Computed tomography. Pelvis. Slice 148 of 574. Image size 512x512.
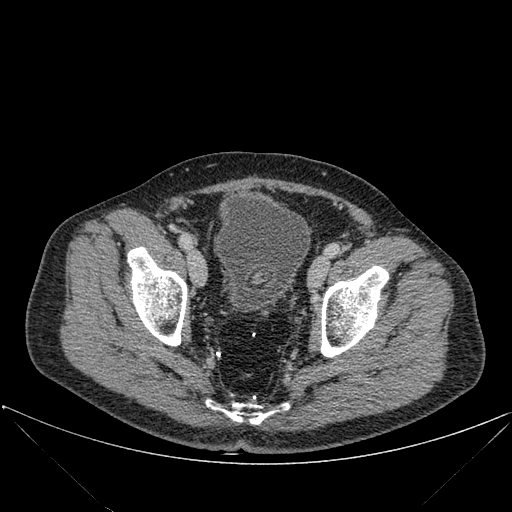

urinary_bladder:
  - box=[214, 196, 310, 312]
bone:
  - box=[321, 266, 388, 356]
  - box=[128, 247, 186, 345]
  - box=[206, 400, 289, 424]